CT scan slice | Slice 56 of 93 | 512x512 px
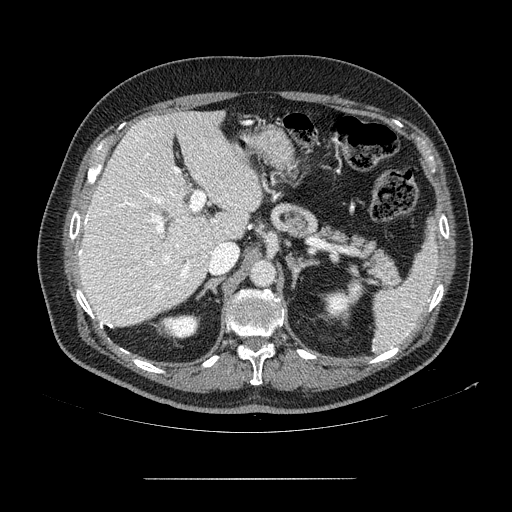

Findings:
• pancreas: (left=281, top=209, right=401, bottom=284)